FLAIR MRI.
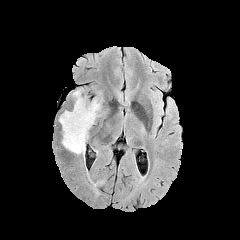
T1-weighted MRI.
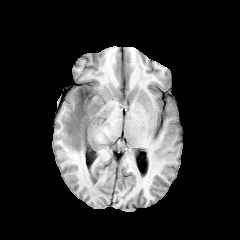
Post-contrast T1-weighted MRI.
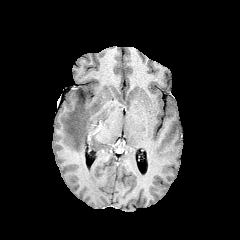
T2-weighted MR image.
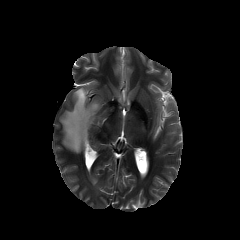
Non-enhancing tumor core: bounding box [x1=78, y1=90, x2=85, y2=107].
Edema: bounding box [x1=59, y1=88, x2=101, y2=159].